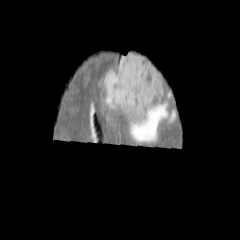
FLAIR MRI.
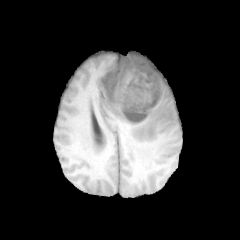
T1-weighted MR.
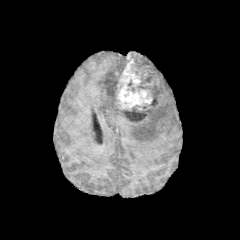
Same slice, post-contrast T1-weighted magnetic resonance.
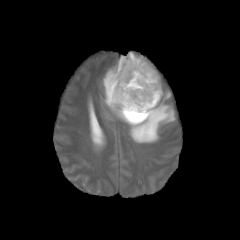
T2-weighted magnetic resonance.
Head
* non-enhancing tumor core: (left=104, top=72, right=120, bottom=101), (left=124, top=53, right=161, bottom=121)
* edema: (left=103, top=82, right=175, bottom=143), (left=102, top=55, right=127, bottom=82)
* enhancing tumor: (left=115, top=53, right=152, bottom=110)